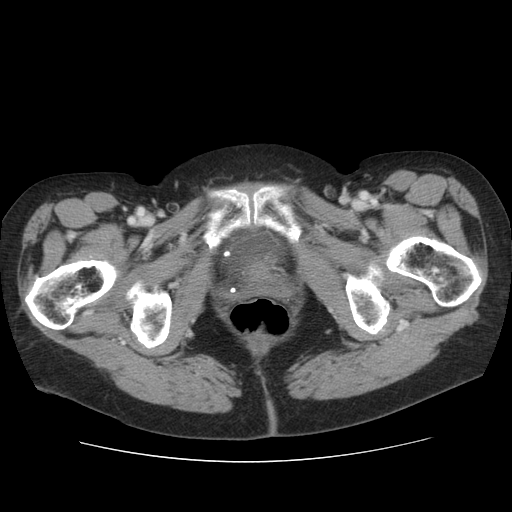
CT scan slice. 512x512. • bone: [x1=338, y1=225, x2=480, y2=338], [x1=202, y1=187, x2=301, y2=249], [x1=25, y1=247, x2=125, y2=329], [x1=123, y1=272, x2=182, y2=352]